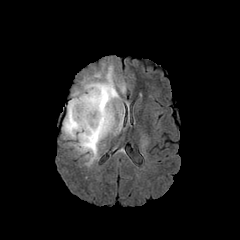
FLAIR MR.
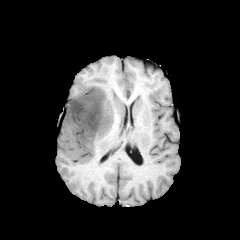
T1-weighted MRI of the same slice.
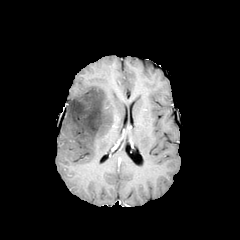
Post-contrast T1-weighted MR image.
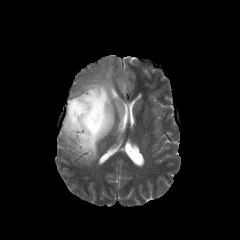
T2-weighted MRI.
Head.
Edema — 62, 66, 125, 163.
Non-enhancing tumor core — 68, 88, 105, 139.